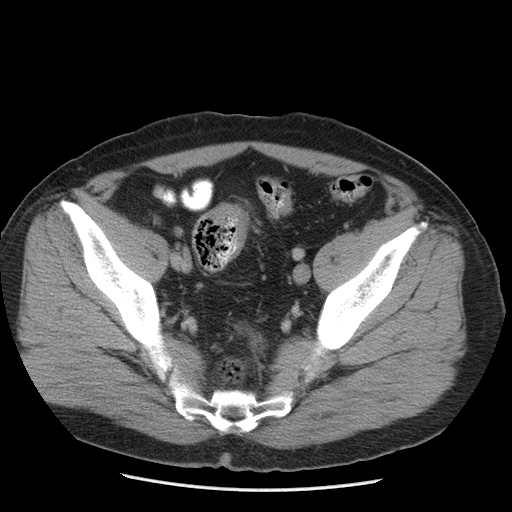
CT image.
Segmented structures:
- colon tumor: <box>207,203,248,261</box>